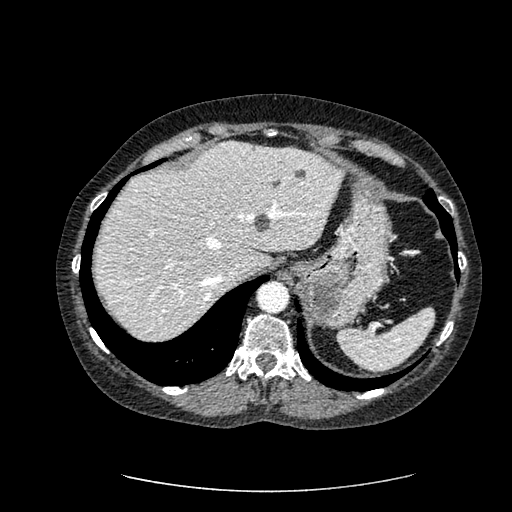 CT slice | Image size 512x512
3 focal liver lesion regions are located at [253, 214, 269, 232], [272, 179, 280, 188], [294, 169, 306, 178]. The liver is at [93, 142, 340, 339].